Slice 557 of 654 | CT slice | Liver 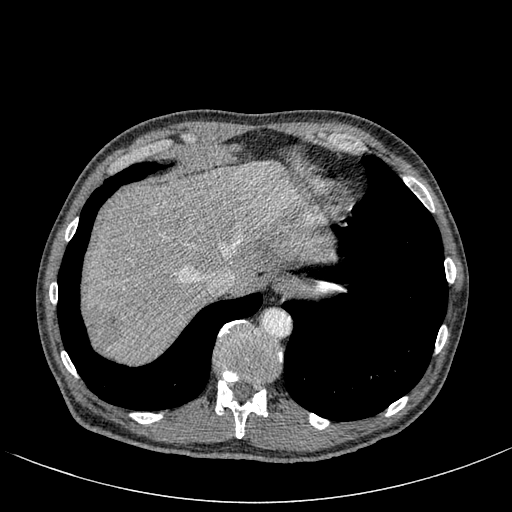
liver: [x1=85, y1=162, x2=335, y2=360] | hepatic lesion: [x1=282, y1=200, x2=307, y2=223], [x1=106, y1=269, x2=117, y2=279], [x1=85, y1=307, x2=122, y2=349]